37x52 | Slice 10/32 | MR | Field of view 37x52 mm
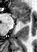 <segmentation>
  <anterior_hippocampus>(14,7,28,21)</anterior_hippocampus>
  <posterior_hippocampus>(22,22,25,23)</posterior_hippocampus>
</segmentation>